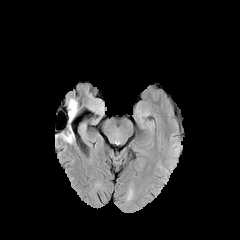
FLAIR magnetic resonance.
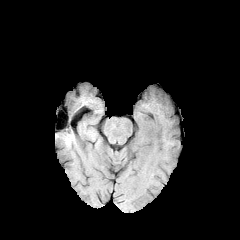
T1-weighted MRI.
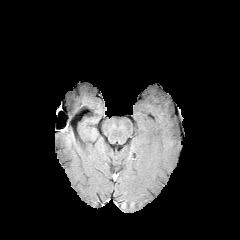
Same slice, post-contrast T1-weighted magnetic resonance.
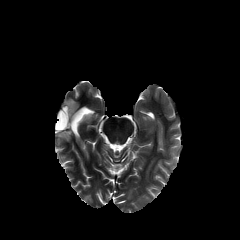
Same slice, T2-weighted MR.
Head.
<segmentation>
  <edema>box=[61, 98, 80, 140]</edema>
</segmentation>